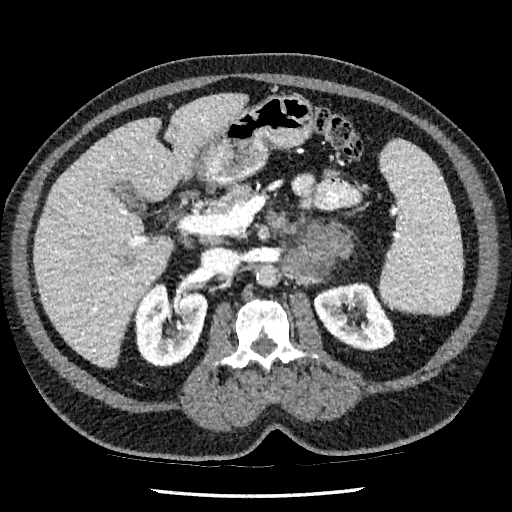
CT scan slice
2 kidney regions appear at 136 282 206 365, 314 284 393 349. The liver is bounded by 35 94 246 365. The hepatic lesion is bounded by 122 257 133 268.